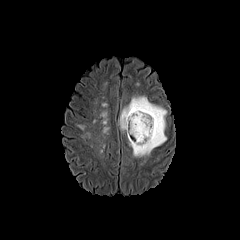
FLAIR MRI.
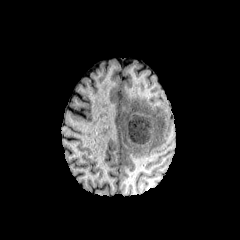
T1-weighted MRI of the same slice.
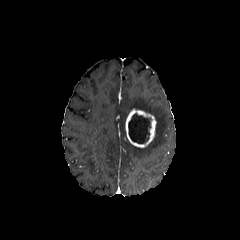
Post-contrast T1-weighted MRI.
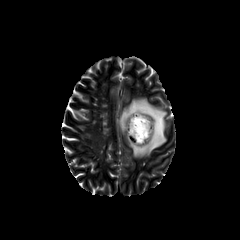
T2-weighted MR image.
Head.
The edema appears at 118, 98, 165, 157. The non-enhancing tumor core is located at 128, 113, 150, 143. The enhancing tumor is located at 125, 108, 156, 147.